Image size 240x240; Brain; Image width 240 mm
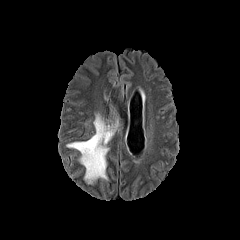
FLAIR MRI.
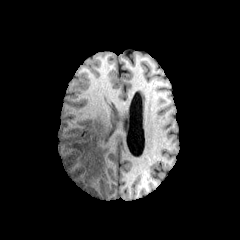
T1-weighted MRI.
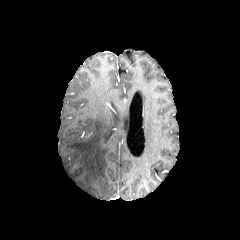
Post-contrast T1-weighted magnetic resonance of the same slice.
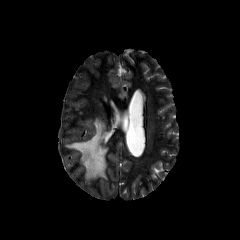
T2-weighted MRI of the same slice.
The edema appears at rect(66, 112, 119, 184).